Slice 574/733. Field of view 388 mm wide, 0.70 mm slice spacing. CT image. 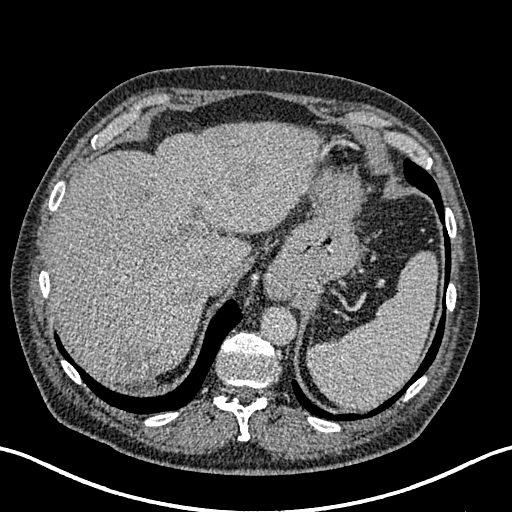
6 focal liver lesion regions are located at l=227, t=162, r=260, b=191; l=157, t=277, r=199, b=306; l=139, t=224, r=213, b=285; l=117, t=344, r=164, b=376; l=188, t=204, r=210, b=224; l=200, t=186, r=213, b=200. The liver is bounded by l=49, t=123, r=321, b=384.